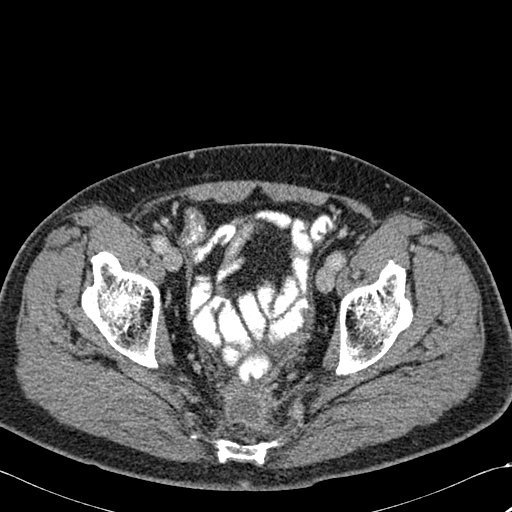 Image size 512x512; CT slice

3 bone regions are located at bbox(82, 251, 159, 367); bbox(336, 260, 412, 374); bbox(217, 440, 276, 463).